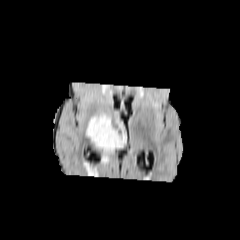
FLAIR MRI.
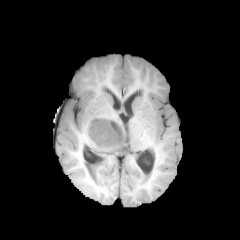
Same slice, T1-weighted magnetic resonance.
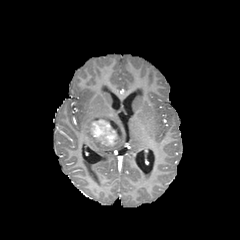
Post-contrast T1-weighted MRI of the same slice.
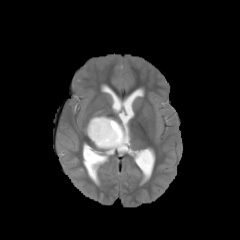
T2-weighted MR.
240x240 px. Brain.
Edema — box=[95, 144, 112, 151].
Enhancing tumor — box=[89, 118, 123, 148].
Non-enhancing tumor core — box=[101, 118, 126, 141].